FLAIR magnetic resonance.
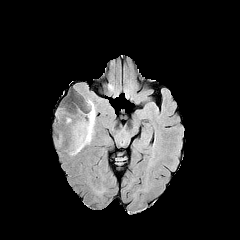
T1-weighted MR.
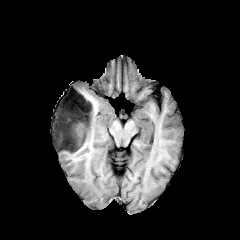
Post-contrast T1-weighted MR image.
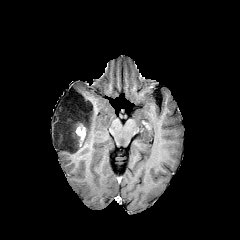
T2-weighted MRI.
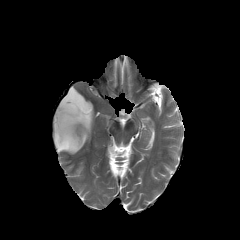
Head
The edema lies within rect(82, 101, 96, 147). The non-enhancing tumor core is bounded by rect(55, 95, 92, 153). The enhancing tumor lies within rect(75, 124, 86, 145).